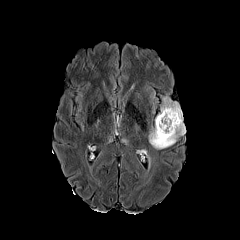
FLAIR MRI.
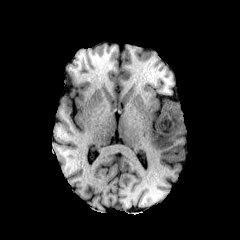
T1-weighted MRI.
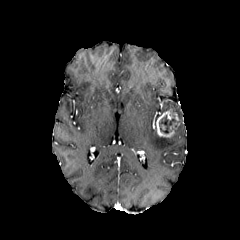
Post-contrast T1-weighted MR.
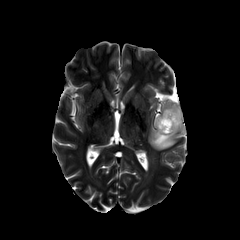
T2-weighted MRI.
240x240.
• enhancing tumor: (x1=156, y1=109, x2=179, y2=137)
• edema: (x1=148, y1=101, x2=185, y2=150)
• non-enhancing tumor core: (x1=159, y1=114, x2=176, y2=132)